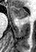
MR image
anterior hippocampus: box(9, 6, 28, 21)